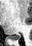

Medial temporal lobe, Magnetic resonance
The posterior hippocampus is bounded by x1=10, y1=34, x2=20, y2=40.